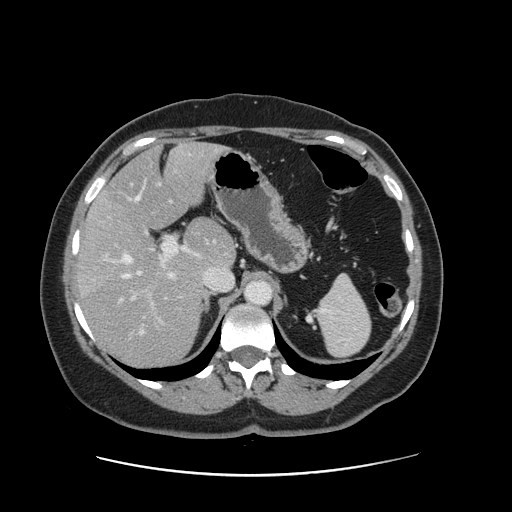
CT. Liver.

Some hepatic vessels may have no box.
Hepatic vessel — <bbox>132, 295, 135, 299</bbox>, <bbox>108, 258, 113, 260</bbox>, <bbox>138, 271, 140, 274</bbox>, <bbox>194, 253, 201, 256</bbox>, <bbox>181, 244, 191, 251</bbox>, <bbox>140, 324, 144, 333</bbox>, <bbox>124, 273, 129, 277</bbox>, <bbox>169, 273, 174, 277</bbox>, <bbox>120, 298, 122, 301</bbox>, <bbox>121, 254, 131, 262</bbox>.